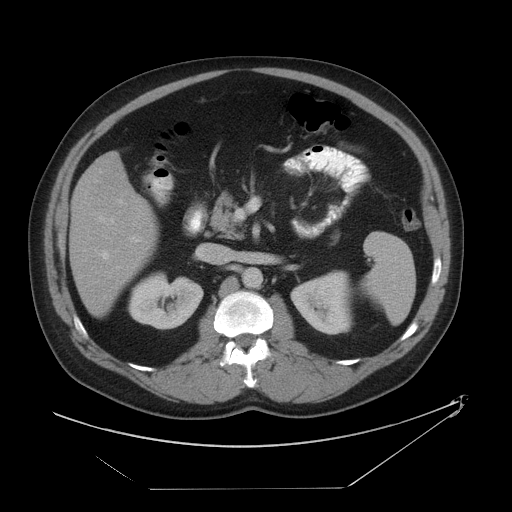

CT scan slice; Abdomen

spleen: [359,232,415,323]